Head, Slice index 53
FLAIR magnetic resonance.
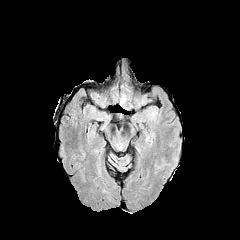
T1-weighted MR image.
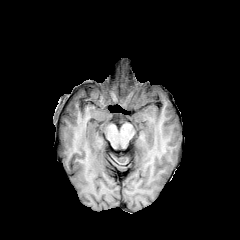
Post-contrast T1-weighted MR image.
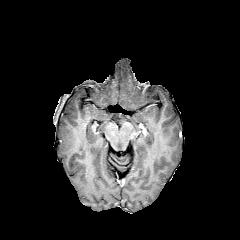
T2-weighted MRI.
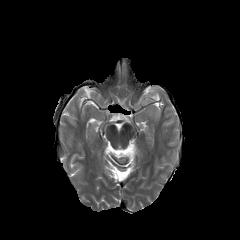
edema: 146,106,157,117